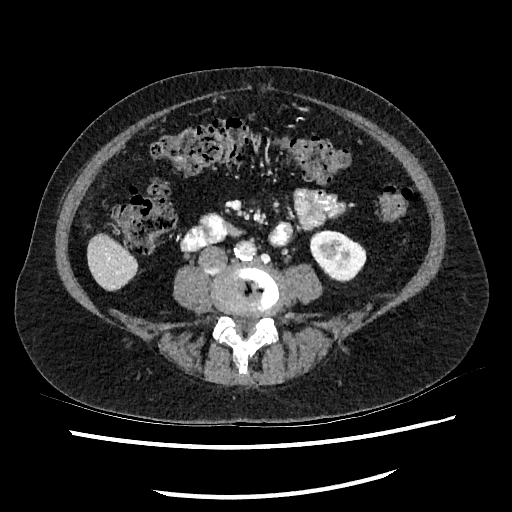

512x512, CT, Abdomen
Kidney = [311, 231, 365, 279].
Liver = [87, 234, 135, 289].